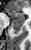

MRI slice | 31x50 px
Annotated regions:
• posterior hippocampus: left=11, top=19, right=23, bottom=34
• anterior hippocampus: left=6, top=9, right=24, bottom=18